Field of view 351x351 mm; CT image; Slice index 71

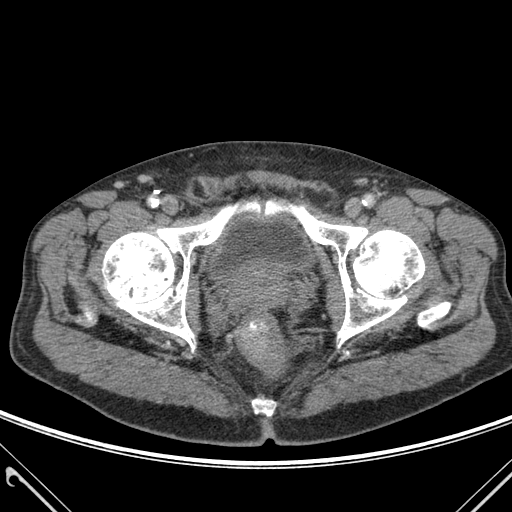
bone: (102,205,237,349), (418,302,449,326), (265,201,424,346), (252,399,275,415), (241,202,259,211)